Image width 700 mm, Slice 72/536, Computed tomography 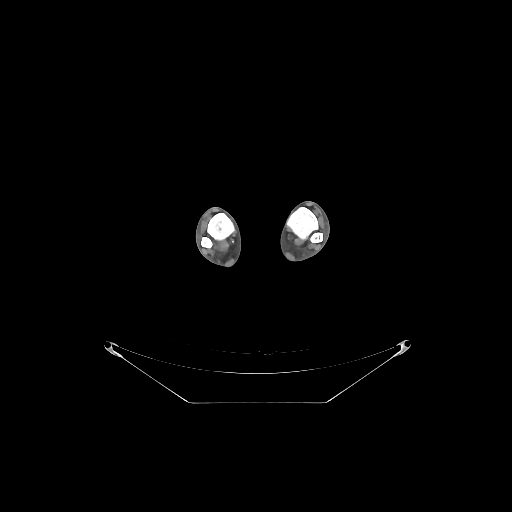

4 bone regions appear at (207, 213, 234, 240), (287, 207, 318, 239), (310, 232, 322, 242), (201, 237, 212, 248).